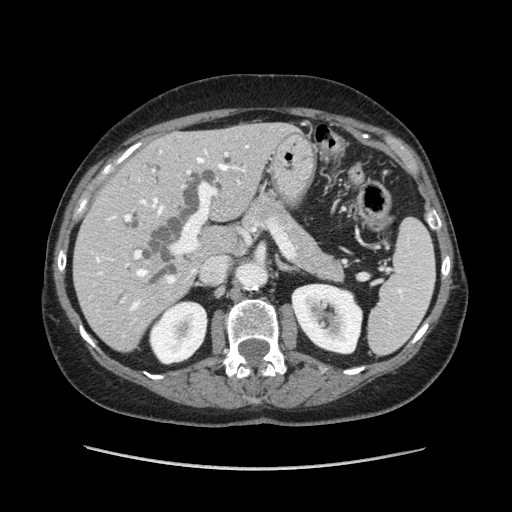

CT
The pancreas is at left=241, top=187, right=346, bottom=285.